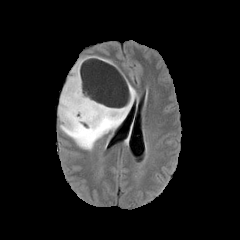
FLAIR magnetic resonance.
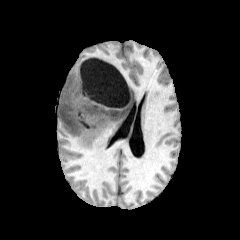
Same slice, T1-weighted magnetic resonance.
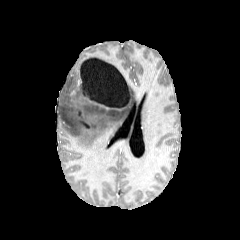
Same slice, post-contrast T1-weighted MR.
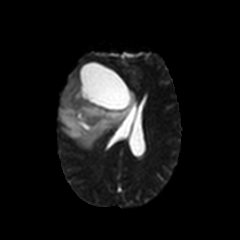
T2-weighted magnetic resonance of the same slice.
Brain
2 non-enhancing tumor core regions are located at x1=60 y1=108 x2=88 y2=133, x1=77 y1=78 x2=130 y2=118. The edema lies within x1=57 y1=57 x2=137 y2=149.